FLAIR magnetic resonance.
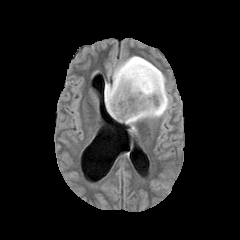
T1-weighted MR image.
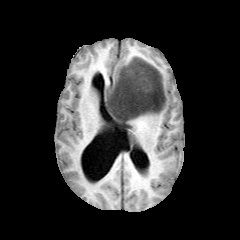
Post-contrast T1-weighted MRI.
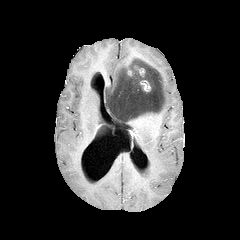
T2-weighted MR image.
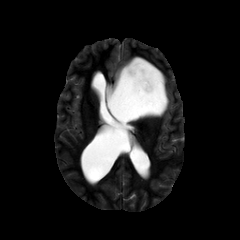
240x240
Edema at region(104, 54, 171, 132).
Enhancing tumor at region(139, 80, 151, 91).
Non-enhancing tumor core at region(105, 58, 166, 123).